CT

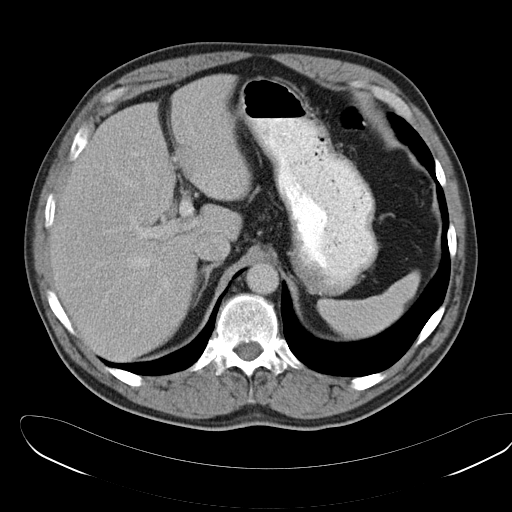 {
  "spleen": [
    "box=[319, 273, 419, 339]"
  ]
}